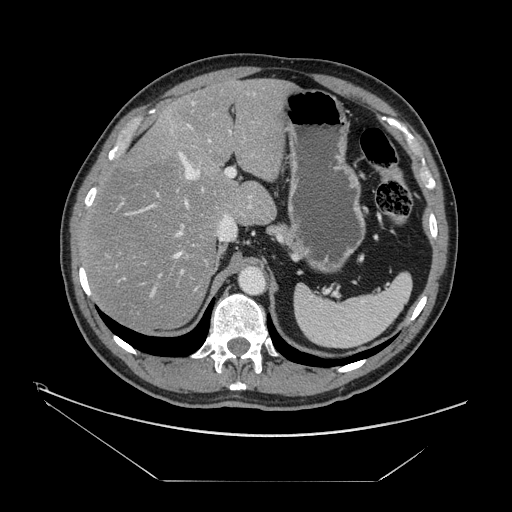
Computed tomography. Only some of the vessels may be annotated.
{
  "hepatic_vessel": [
    "[178, 232, 181, 234]",
    "[188, 125, 190, 127]",
    "[176, 253, 180, 256]",
    "[179, 153, 198, 178]",
    "[227, 169, 234, 175]",
    "[185, 202, 187, 204]"
  ]
}